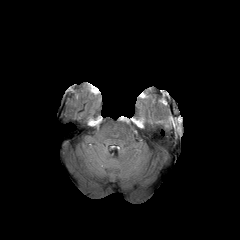
FLAIR MR.
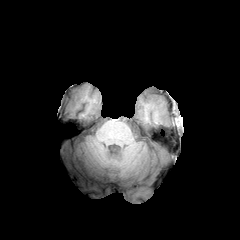
T1-weighted MR of the same slice.
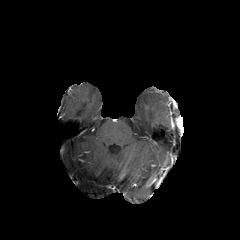
Post-contrast T1-weighted MR image of the same slice.
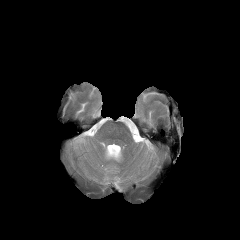
Same slice, T2-weighted MR.
Brain
3 edema regions are located at 124:120:135:131, 101:144:121:161, 137:114:152:124.